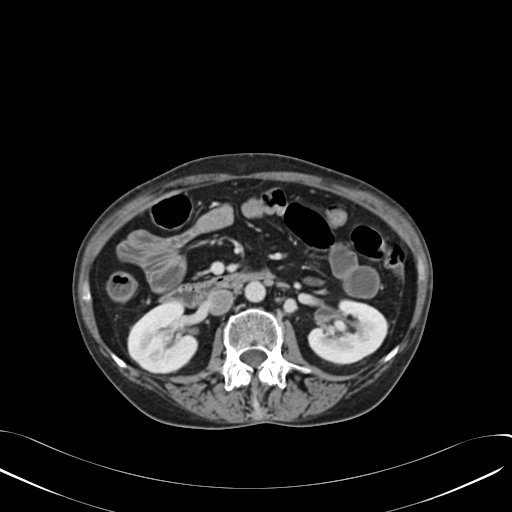 512x512 px. CT image. Abdomen.

kidney: [309, 302, 386, 362], [129, 302, 195, 372]